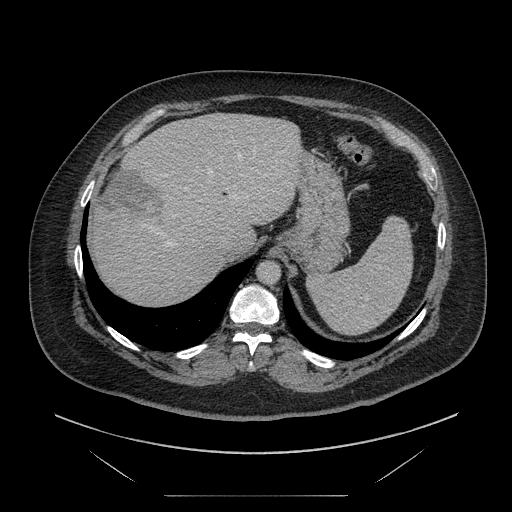 CT scan slice | Abdomen
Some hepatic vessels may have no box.
The liver tumor is located at x1=98 y1=170 x2=166 y2=220. 2 hepatic vessel regions are located at x1=150 y1=228 x2=165 y2=235, x1=165 y1=239 x2=176 y2=246.